FLAIR MR.
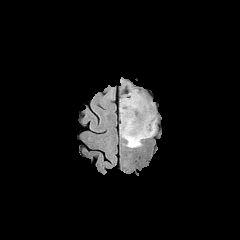
T1-weighted MRI.
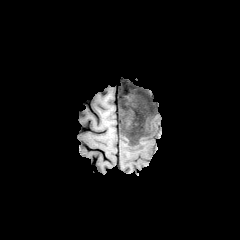
Post-contrast T1-weighted MR.
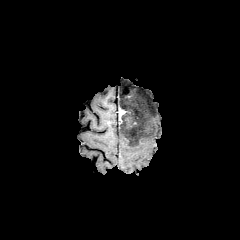
T2-weighted magnetic resonance.
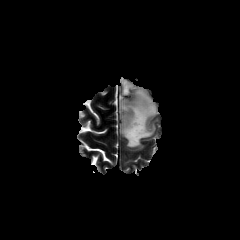
Head
<segmentation>
  <enhancing_tumor>125, 116, 135, 127</enhancing_tumor>
  <edema>119, 81, 157, 137; 119, 124, 125, 145; 140, 138, 147, 149</edema>
  <non-enhancing_tumor_core>120, 96, 152, 147</non-enhancing_tumor_core>
</segmentation>